Slice 515/896 | CT scan slice | Abdomen
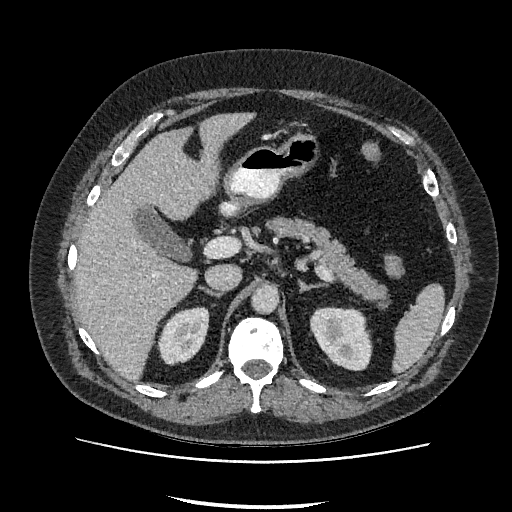 Liver — x1=76 y1=113 x2=254 y2=381.
Kidney — x1=311 y1=308 x2=369 y2=369, x1=159 y1=308 x2=207 y2=362.